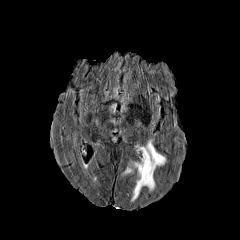
FLAIR MR.
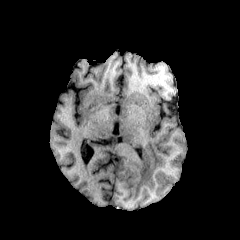
T1-weighted MR image.
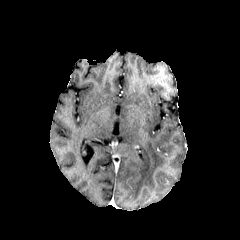
Post-contrast T1-weighted MR of the same slice.
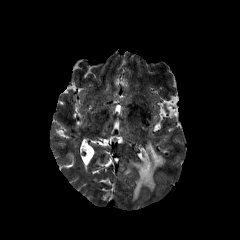
T2-weighted magnetic resonance.
Head
edema: 121:140:166:203